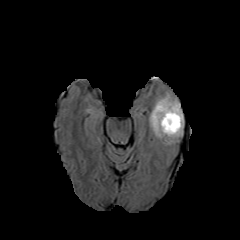
FLAIR MRI.
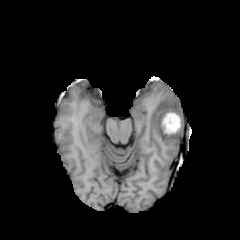
T1-weighted MR of the same slice.
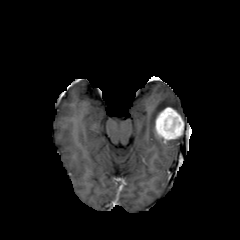
Post-contrast T1-weighted MRI.
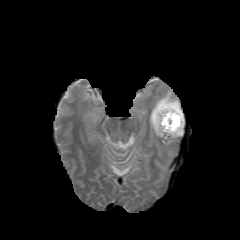
T2-weighted MRI.
Brain. 240x240 px.
The edema is bounded by [146, 90, 183, 147]. The non-enhancing tumor core appears at [153, 100, 177, 129]. The enhancing tumor lies within [161, 113, 180, 133].